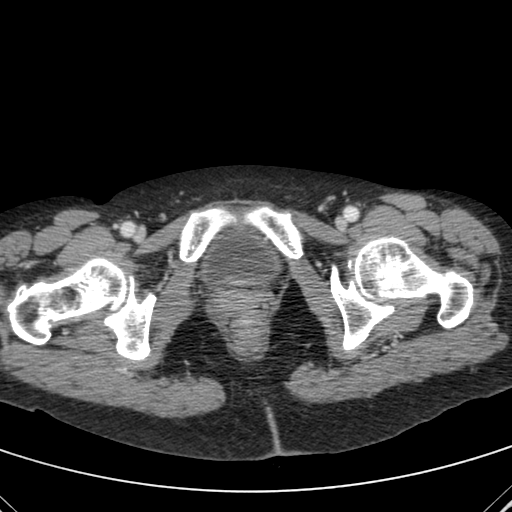

Computed tomography. Pelvis.

Segmented structures:
- urinary bladder: box(197, 224, 287, 288)